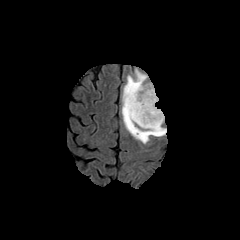
FLAIR magnetic resonance.
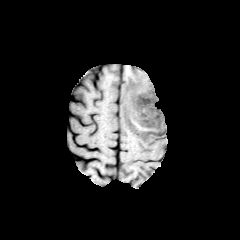
Same slice, T1-weighted MRI.
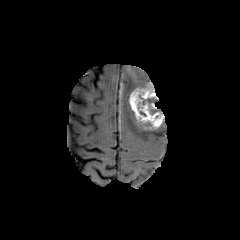
Post-contrast T1-weighted MR image.
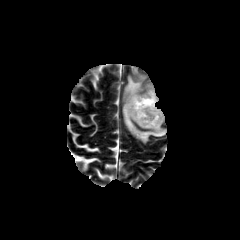
T2-weighted MR.
The edema is bounded by (121, 68, 166, 144). The non-enhancing tumor core lies within (142, 98, 157, 104). The enhancing tumor is bounded by (129, 81, 164, 131).